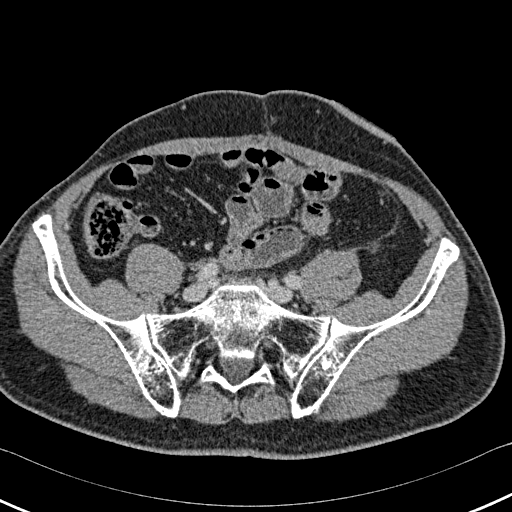 Computed tomography
Bone at (33,215,458,418), (201,364,273,392).